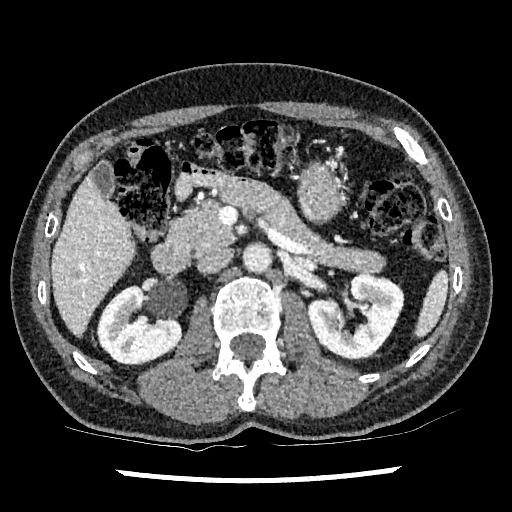

Image size 512x512 | CT | Liver

kidney: [x1=98, y1=287, x2=180, y2=363], [x1=309, y1=275, x2=402, y2=357] | liver: [x1=52, y1=170, x2=134, y2=337]